CT scan slice

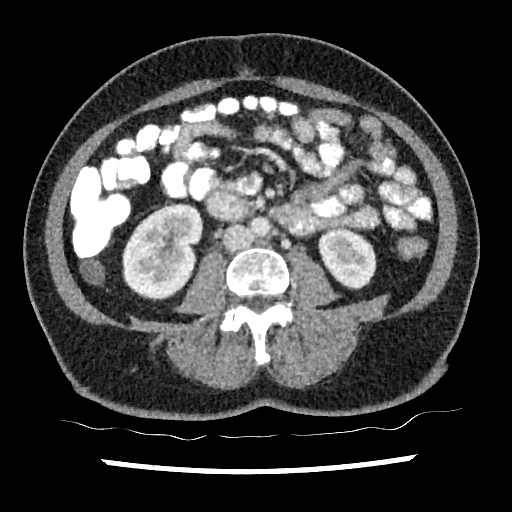

Kidney: box(123, 205, 201, 297); box(319, 230, 374, 287).